FLAIR MR image.
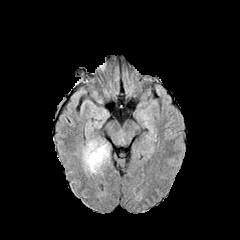
T1-weighted MRI.
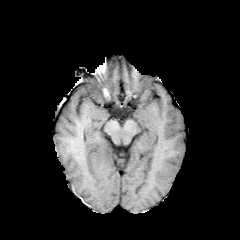
Post-contrast T1-weighted MRI.
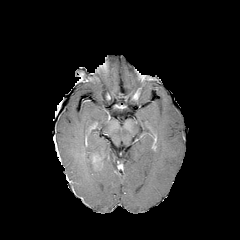
T2-weighted MR.
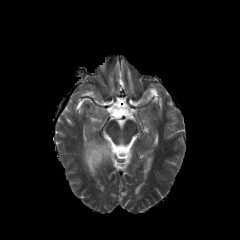
Segmented structures:
- edema: l=81, t=139, r=110, b=175
- enhancing tumor: l=90, t=151, r=104, b=169